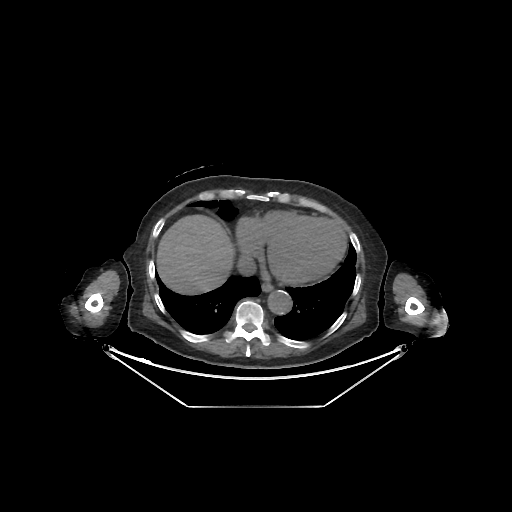
Abdomen, CT image
3 lung regions are located at rect(274, 243, 356, 340); rect(188, 200, 238, 222); rect(155, 271, 261, 334). The liver is at rect(157, 215, 233, 292). 12 bone regions appear at rect(182, 331, 207, 342); rect(85, 293, 103, 312); rect(155, 294, 163, 312); rect(350, 234, 359, 251); rect(153, 219, 163, 236); rect(226, 301, 268, 345); rect(353, 276, 360, 294); rect(149, 261, 154, 278); rect(405, 297, 424, 316); rect(331, 313, 346, 332); rect(248, 192, 277, 200); rect(280, 337, 306, 347).